Slice index 88 | Head
FLAIR MR image.
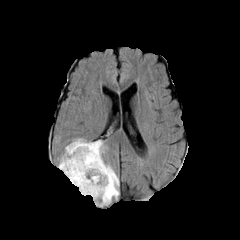
T1-weighted MR.
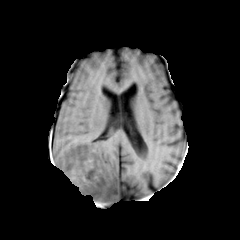
Post-contrast T1-weighted MR image.
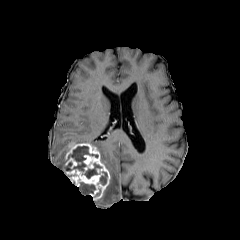
T2-weighted magnetic resonance.
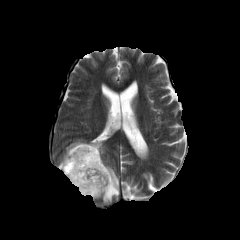
{"edema": ["(79, 184, 93, 194)", "(88, 140, 119, 204)", "(59, 152, 65, 169)", "(76, 148, 86, 157)"], "non-enhancing_tumor_core": ["(84, 164, 101, 178)", "(68, 146, 88, 171)", "(100, 172, 107, 184)"], "enhancing_tumor": ["(65, 142, 110, 199)"]}